Computed tomography.

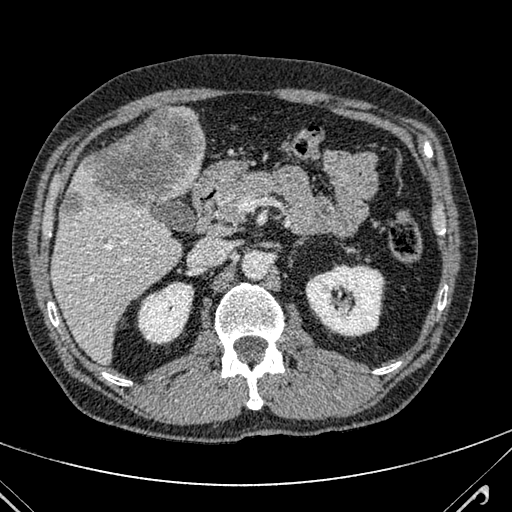

<segmentation>
  <liver_lesion>left=85, top=108, right=203, bottom=206; left=60, top=189, right=90, bottom=215</liver_lesion>
  <liver>left=51, top=156, right=180, bottom=362; left=165, top=156, right=202, bottom=200; left=169, top=108, right=197, bottom=124</liver>
</segmentation>